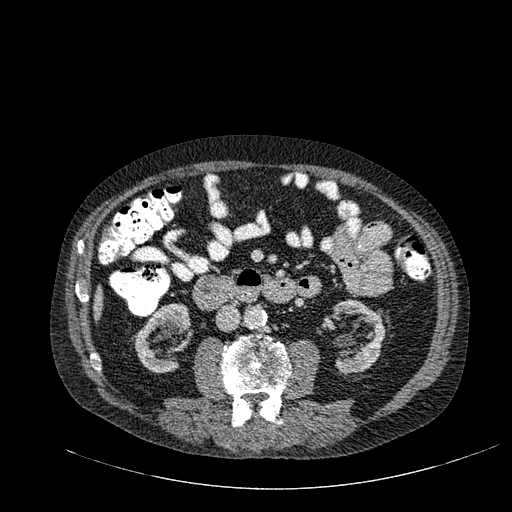 CT scan slice, Liver
Annotated regions:
• kidney: l=134, t=303, r=193, b=372; l=322, t=301, r=385, b=374
• liver: l=94, t=286, r=102, b=321